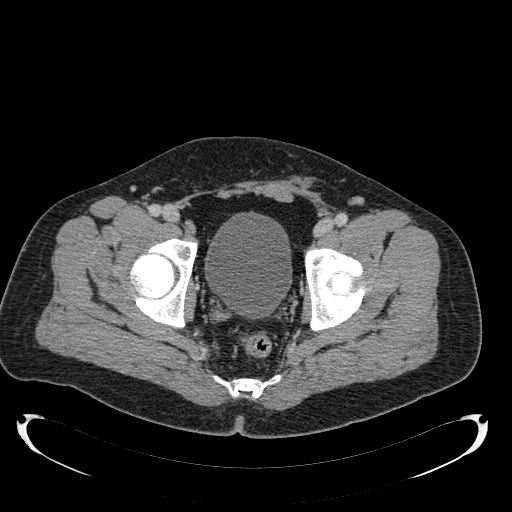
Pelvis, CT slice
Urinary bladder: bounding box <bbox>205, 212, 292, 319</bbox>.